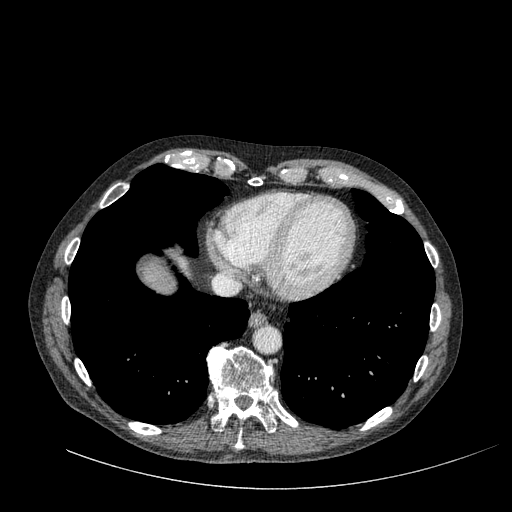

CT scan slice
* liver: [x1=169, y1=250, x2=188, y2=277], [x1=143, y1=263, x2=173, y2=293]